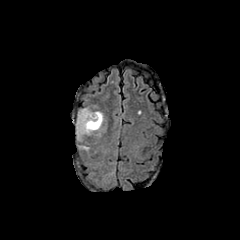
FLAIR MR image.
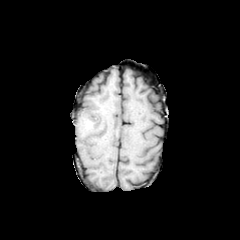
T1-weighted MR image.
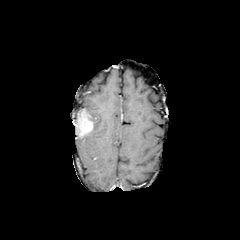
Post-contrast T1-weighted MR of the same slice.
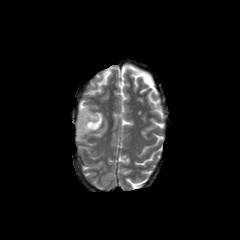
T2-weighted MRI of the same slice.
240x240 px, Head
Segmented structures:
• enhancing tumor: rect(76, 109, 93, 137)
• edema: rect(79, 108, 104, 140)